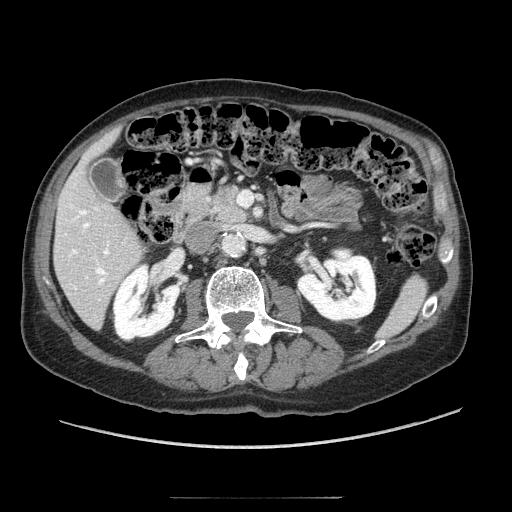
512x512 px. Abdomen. CT.
Pancreatic tumor — {"x1": 219, "y1": 190, "x2": 236, "y2": 205}.
Pancreas — {"x1": 213, "y1": 186, "x2": 245, "y2": 223}.